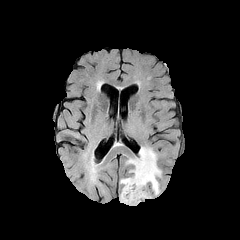
FLAIR MRI.
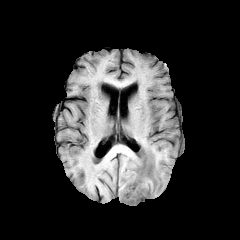
T1-weighted MRI of the same slice.
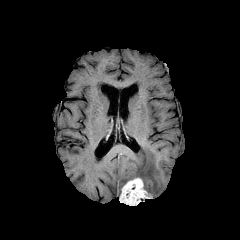
Post-contrast T1-weighted MR image of the same slice.
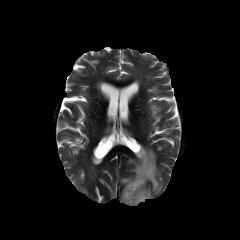
T2-weighted magnetic resonance of the same slice.
<segmentation>
  <edema>(x1=120, y1=147, x2=161, y2=195)</edema>
  <enhancing_tumor>(x1=120, y1=178, x2=151, y2=205)</enhancing_tumor>
</segmentation>